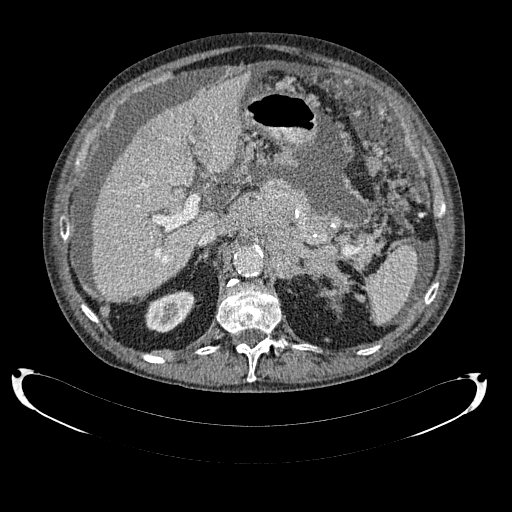

CT scan slice.

• kidney: (x1=146, y1=291, x2=193, y2=332)
• hepatic lesion: (x1=139, y1=127, x2=148, y2=138)
• liver: (x1=91, y1=71, x2=250, y2=301)